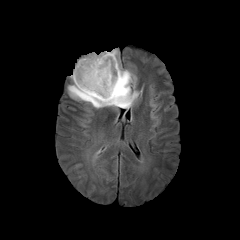
FLAIR MRI.
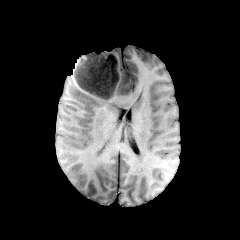
T1-weighted magnetic resonance.
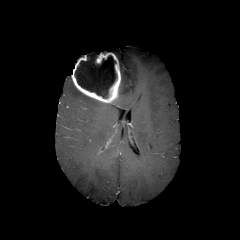
Post-contrast T1-weighted MRI.
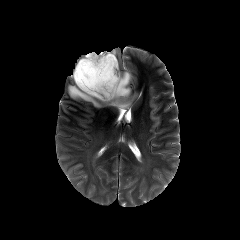
Same slice, T2-weighted MRI.
Head
The enhancing tumor appears at <bbox>71, 52, 120, 104</bbox>. 2 edema regions appear at <bbox>110, 48, 119, 57</bbox>, <bbox>67, 61, 140, 110</bbox>. The non-enhancing tumor core is at <bbox>74, 52, 117, 98</bbox>.